Slice 73 of 155. Field of view 240 mm wide, 1.00 mm slice spacing.
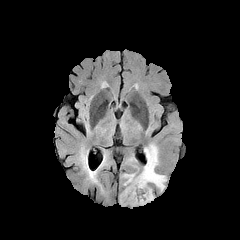
FLAIR MRI.
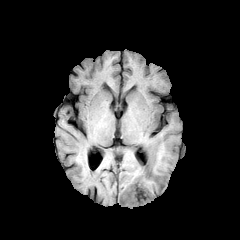
T1-weighted MR image of the same slice.
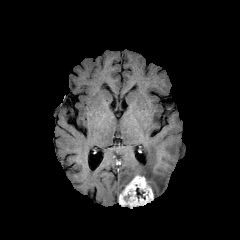
Post-contrast T1-weighted MR image of the same slice.
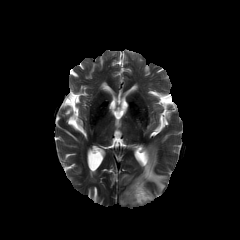
T2-weighted MRI.
• enhancing tumor: 119, 175, 153, 207
• edema: 122, 174, 135, 185; 139, 143, 166, 191